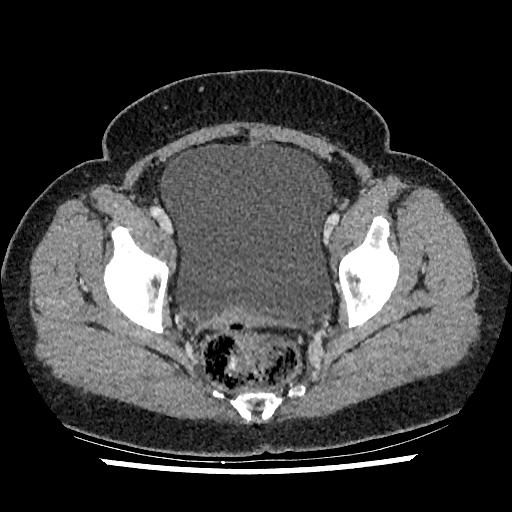
CT slice

{
  "urinary_bladder": [
    "(left=161, top=142, right=332, bottom=328)"
  ]
}